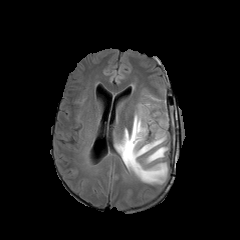
FLAIR MR image.
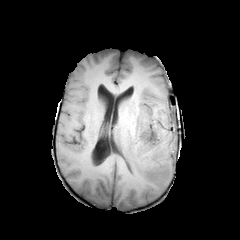
T1-weighted MR image of the same slice.
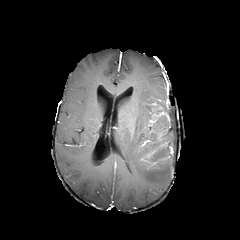
Same slice, post-contrast T1-weighted MRI.
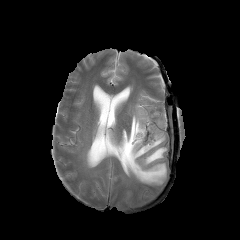
T2-weighted MRI of the same slice.
The edema is bounded by box(114, 92, 169, 185). The non-enhancing tumor core is bounded by box(148, 120, 155, 137).